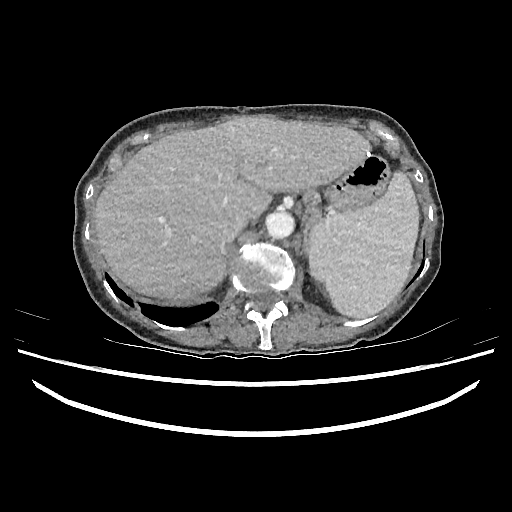

512x512 px | CT image
Annotated regions:
• liver: (x1=96, y1=116, x2=368, y2=298)